Computed tomography, Liver, Slice 414 of 836
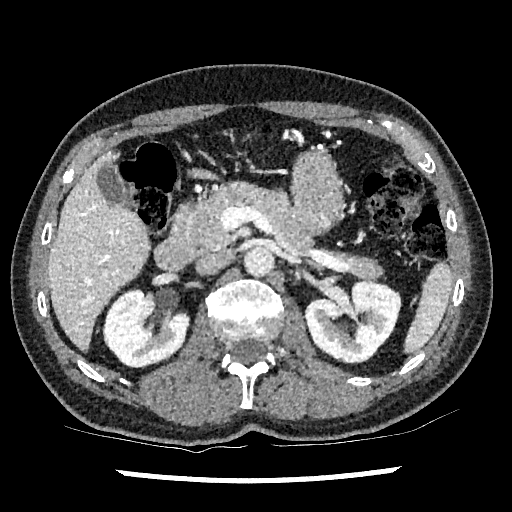
Segmented structures:
- liver: [48, 150, 149, 351]
- kidney: [306, 282, 399, 361], [104, 291, 187, 366]